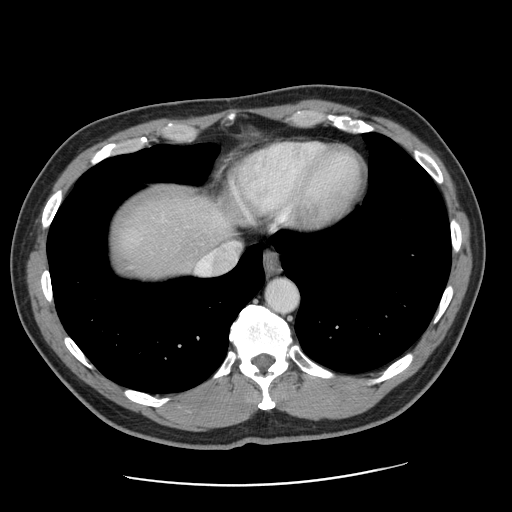

CT scan slice, 512x512 px
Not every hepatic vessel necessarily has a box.
The hepatic vessel is at <box>198,242,239,274</box>.